FLAIR MR.
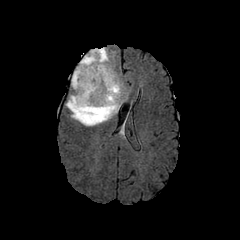
T1-weighted MR.
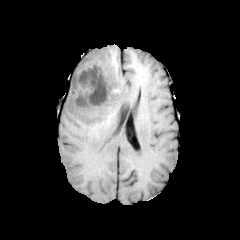
Post-contrast T1-weighted MRI.
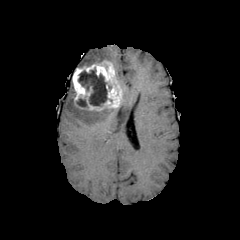
T2-weighted MR.
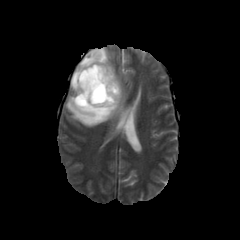
enhancing_tumor:
  - bbox=[72, 60, 122, 110]
edema:
  - bbox=[82, 47, 110, 62]
  - bbox=[65, 92, 120, 126]
non-enhancing_tumor_core:
  - bbox=[78, 69, 107, 107]
  - bbox=[76, 98, 87, 106]
  - bbox=[80, 58, 95, 66]
  - bbox=[91, 51, 100, 59]